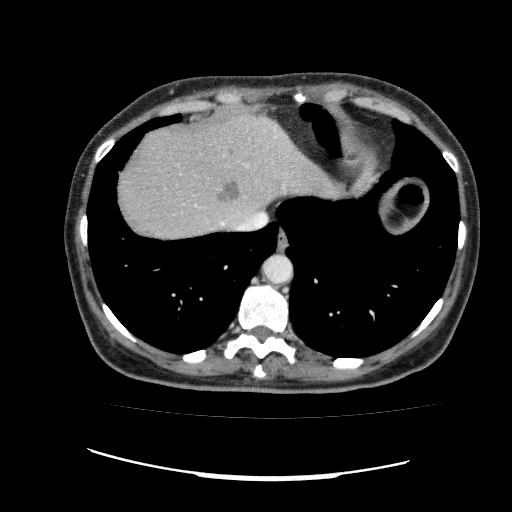 CT | Image size 512x512
{
  "liver_lesion": [
    {"x1": 216, "y1": 180, "x2": 240, "y2": 201}
  ],
  "liver": [
    {"x1": 117, "y1": 114, "x2": 338, "y2": 240}
  ]
}